Image size 240x240; Image width 240 mm
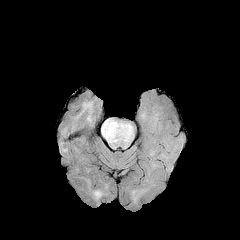
FLAIR magnetic resonance.
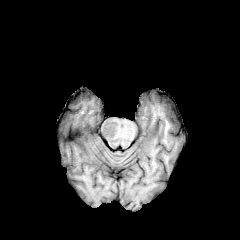
T1-weighted MR.
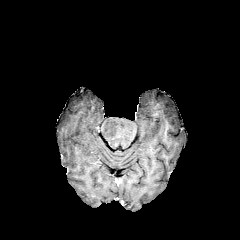
Post-contrast T1-weighted MRI of the same slice.
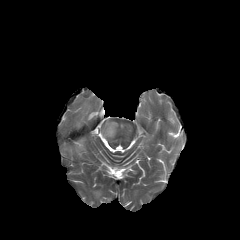
Same slice, T2-weighted MR.
Segmented structures:
• edema: left=78, top=102, right=92, bottom=121